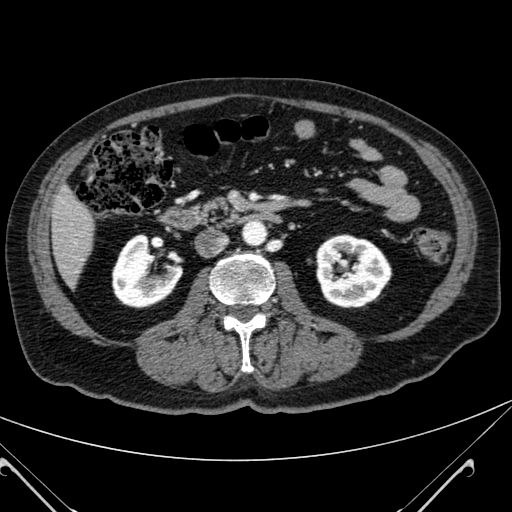

CT
kidney: 317, 236, 390, 306; 113, 236, 181, 306 | liver: 51, 190, 92, 287